Image width 240 mm, Image size 240x240
FLAIR MR image.
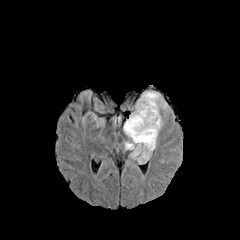
T1-weighted MRI.
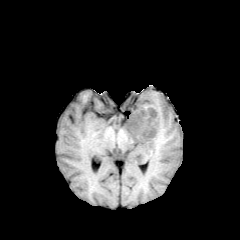
Post-contrast T1-weighted magnetic resonance.
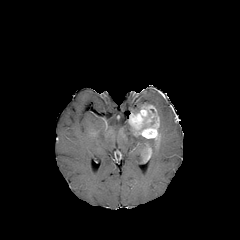
T2-weighted MRI.
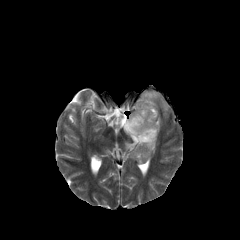
Findings:
• enhancing tumor: left=128, top=105, right=159, bottom=138; left=142, top=146, right=151, bottom=162
• edema: left=134, top=90, right=171, bottom=135; left=123, top=120, right=158, bottom=164
• non-enhancing tumor core: left=139, top=145, right=146, bottom=161; left=126, top=120, right=133, bottom=135